CT 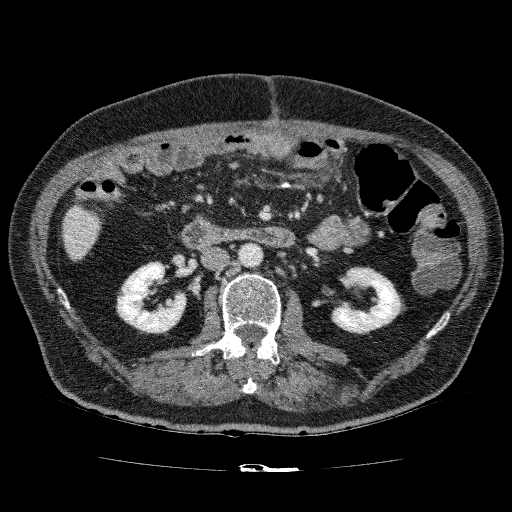
Kidney: bounding box x1=117, y1=262, x2=185, y2=332; x1=332, y1=267, x2=400, y2=333.
Liver: bounding box x1=62, y1=204, x2=104, y2=263.